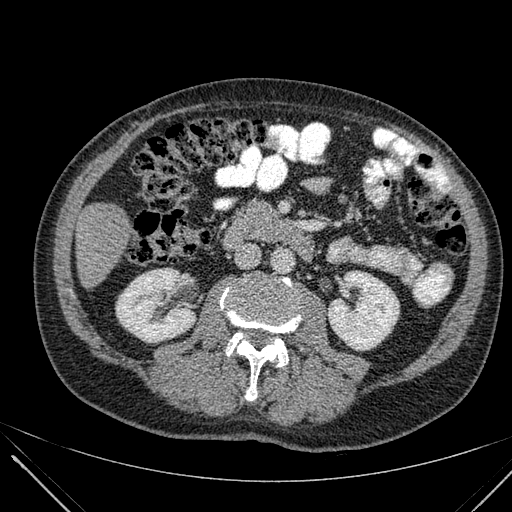 Computed tomography; Liver
2 kidney regions are located at <box>328,271,398,349</box>, <box>116,269,194,342</box>. The liver is at <box>76,202,136,288</box>.